Brain. Slice index 67. 240x240.
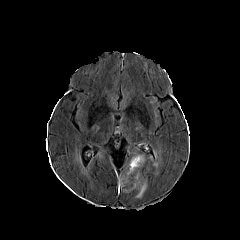
FLAIR magnetic resonance.
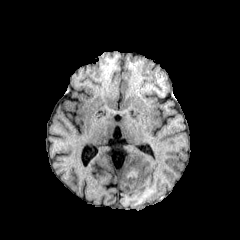
T1-weighted MRI of the same slice.
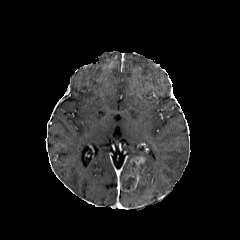
Post-contrast T1-weighted MR image.
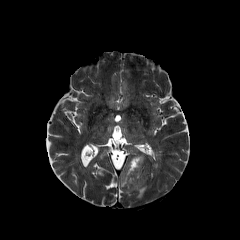
Same slice, T2-weighted MR image.
Enhancing tumor — 119 171 144 192, 127 154 145 171.
Edema — 135 182 147 198, 147 148 161 173.
Non-enhancing tumor core — 127 161 151 181, 122 174 135 190.